CT scan slice; Slice 31/95
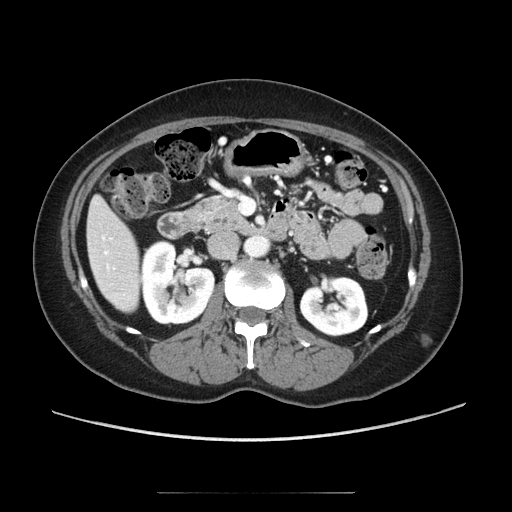

Pancreas — box=[188, 198, 255, 233].